CT image; Slice 579/605; Chest
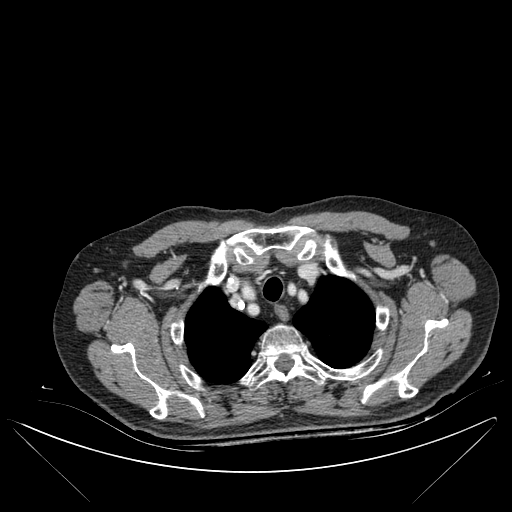

Lung — [263,278,281,300], [293,275,374,368], [184,287,266,383].
Bone — [297,240,316,260], [209,226,313,284], [111,343,203,418], [171,322,183,343], [376,306,389,329], [241,333,382,385], [180,365,200,388], [324,239,343,275], [362,319,448,402].